Computed tomography; 512x512

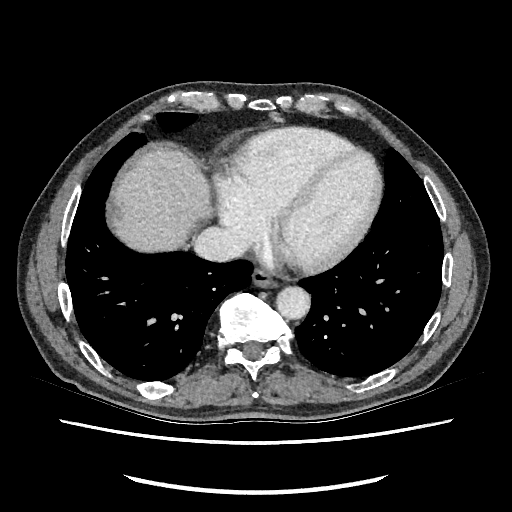 The liver is at bbox=[114, 150, 211, 249]. The hepatic lesion lies within bbox=[114, 205, 121, 216].